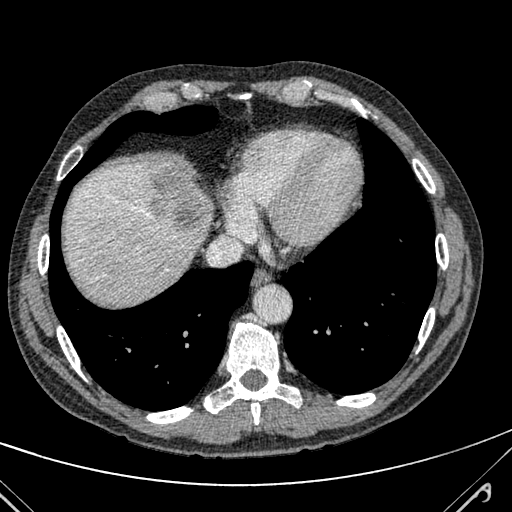 Liver; CT image

Hepatic lesion at {"x1": 173, "y1": 194, "x2": 204, "y2": 232}, {"x1": 150, "y1": 199, "x2": 162, "y2": 212}, {"x1": 153, "y1": 166, "x2": 178, "y2": 193}.
Liver at {"x1": 64, "y1": 161, "x2": 212, "y2": 302}.